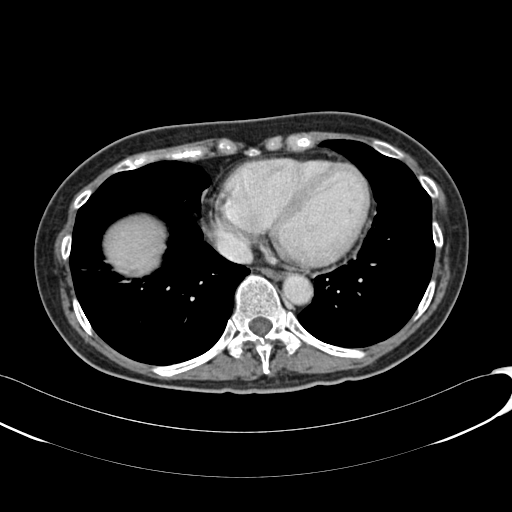

Computed tomography

Liver at 106 217 160 271.